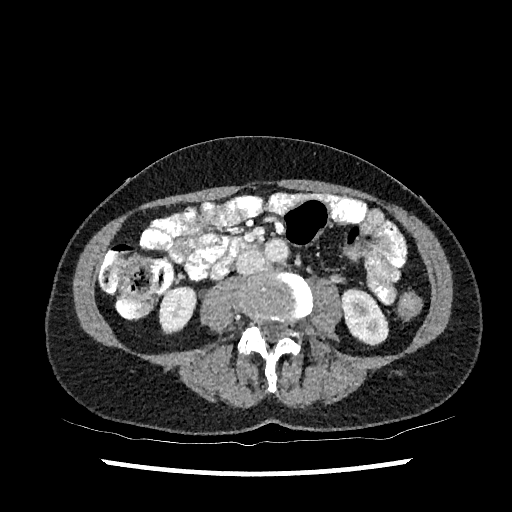

Abdomen; CT

2 kidney regions are located at {"x1": 342, "y1": 290, "x2": 387, "y2": 343}, {"x1": 160, "y1": 288, "x2": 195, "y2": 331}.